Image size 240x240 | Slice 107/155
FLAIR MR.
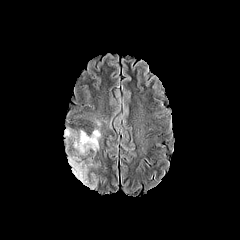
T1-weighted magnetic resonance.
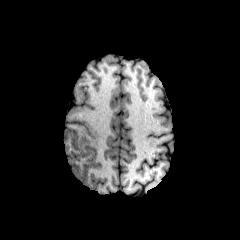
Post-contrast T1-weighted MRI.
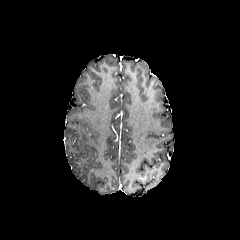
T2-weighted MR image.
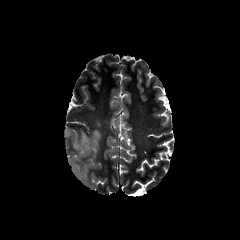
Annotated regions:
• edema: [64,129,100,155], [68,156,88,185]